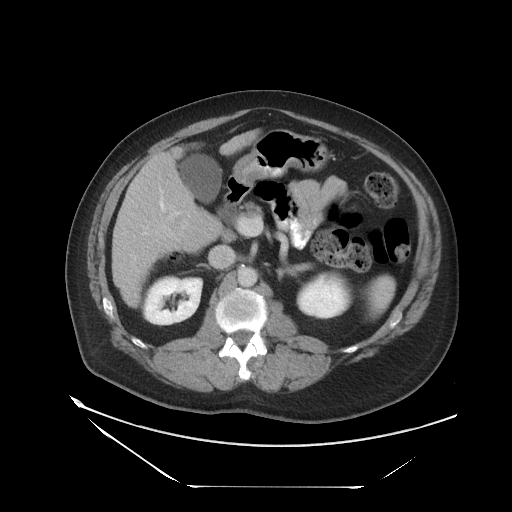 Abdomen; CT

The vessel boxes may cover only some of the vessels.
Hepatic vessel: bounding box l=168, t=211, r=179, b=219; l=159, t=198, r=164, b=211.
Liver tumor: bounding box l=171, t=213, r=200, b=239.